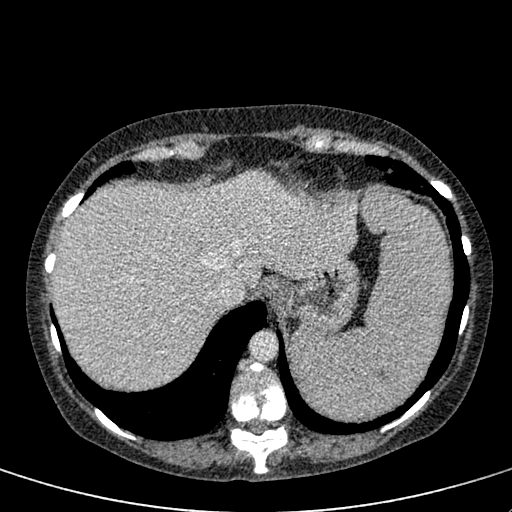 CT slice

- liver: {"x1": 56, "y1": 173, "x2": 361, "y2": 389}